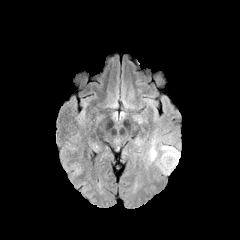
FLAIR magnetic resonance.
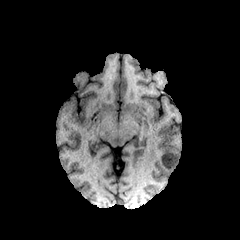
T1-weighted magnetic resonance of the same slice.
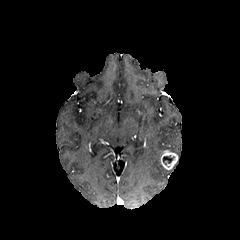
Same slice, post-contrast T1-weighted MR.
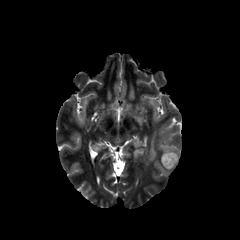
T2-weighted MR image.
<segmentation>
  <edema>(148, 138, 155, 161), (161, 146, 179, 155), (160, 166, 169, 175)</edema>
  <enhancing_tumor>(159, 149, 178, 170)</enhancing_tumor>
  <non-enhancing_tumor_core>(162, 155, 174, 165)</non-enhancing_tumor_core>
</segmentation>